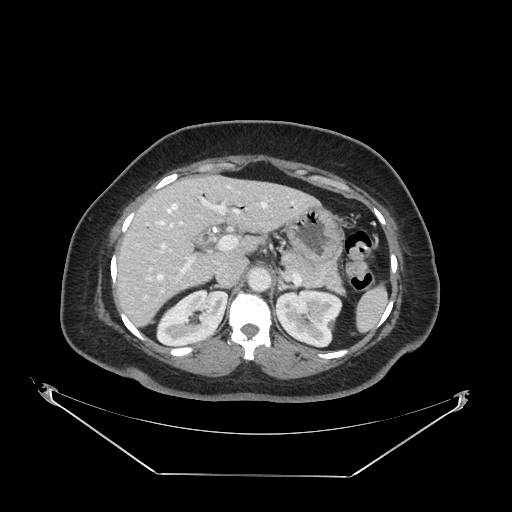 Computed tomography, Abdomen
{"pancreas": ["bbox(293, 256, 343, 292)"]}